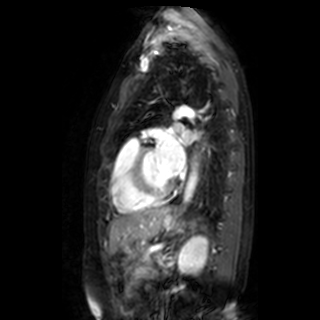 MR

left_atrium:
  - (156, 132, 185, 175)
  - (173, 123, 193, 143)